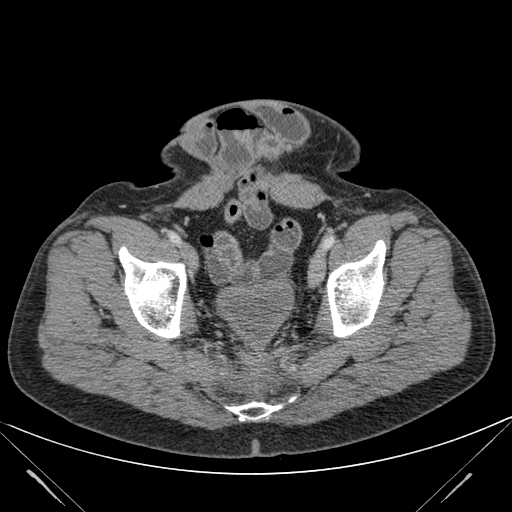

Computed tomography | Pelvis

Urinary bladder: [216, 277, 294, 340].